Brain
FLAIR MR.
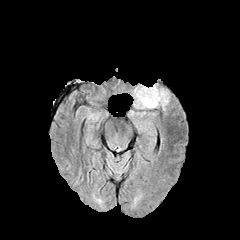
T1-weighted MRI.
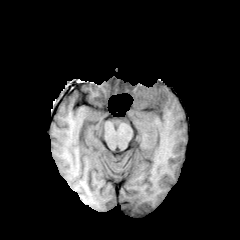
Post-contrast T1-weighted MRI.
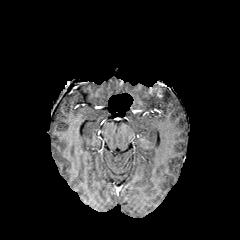
T2-weighted MR image.
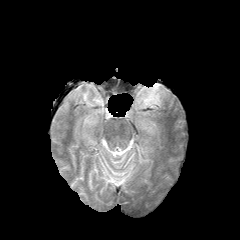
Enhancing tumor — 148,83,162,97.
Non-enhancing tumor core — 140,89,158,103.
Edema — 134,86,149,102; 142,87,167,107.